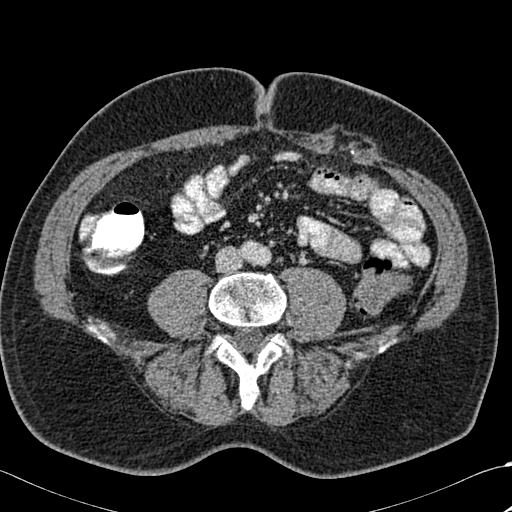 Computed tomography.

{"bone": ["bbox(209, 272, 286, 329)", "bbox(90, 326, 106, 340)", "bbox(208, 334, 290, 408)"]}